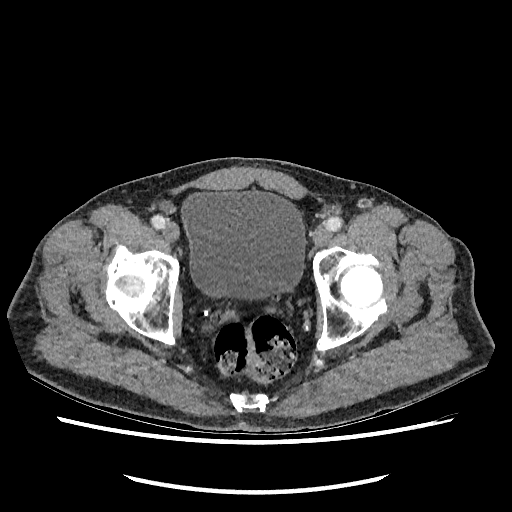 Lower abdomen. CT image.

Urinary bladder: bounding box [181, 189, 305, 298].